Liver; CT
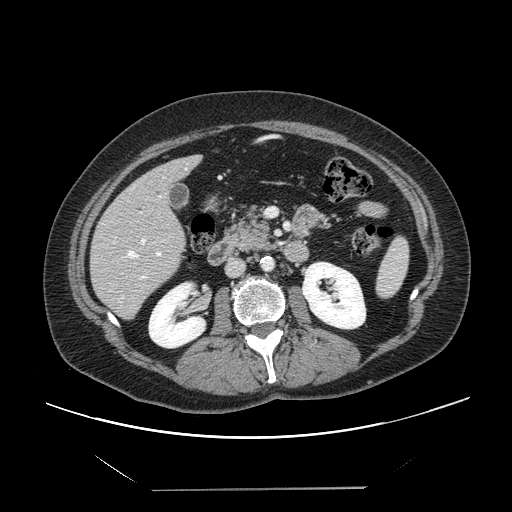
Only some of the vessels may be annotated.
Hepatic vessel — [140, 212, 141, 213], [155, 250, 161, 256], [140, 237, 147, 244], [120, 249, 138, 259], [139, 274, 147, 279], [112, 241, 115, 243], [158, 195, 162, 199], [163, 239, 165, 240].